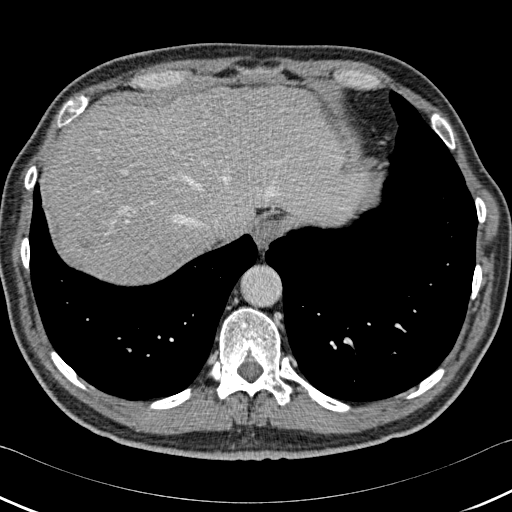
CT image

Bone at (25, 166, 36, 189), (471, 265, 481, 298), (407, 369, 443, 398), (431, 114, 454, 148), (58, 97, 87, 126), (150, 389, 190, 409), (51, 352, 86, 389), (211, 308, 349, 411), (475, 198, 485, 222), (21, 238, 29, 268).
Hepatic lesion at (79, 238, 92, 247).
Lung at (265, 90, 478, 405), (29, 182, 260, 400).
Liver at (40, 85, 370, 284).